Image size 240x240. Field of view 240x240 mm.
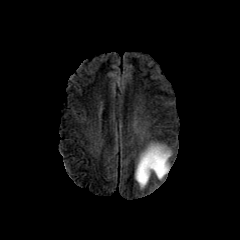
FLAIR magnetic resonance.
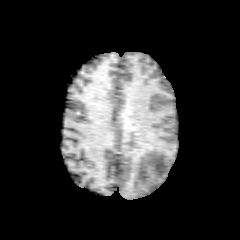
T1-weighted MRI.
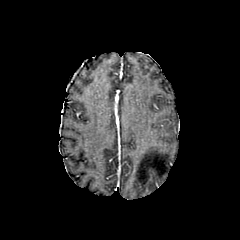
Post-contrast T1-weighted MR image of the same slice.
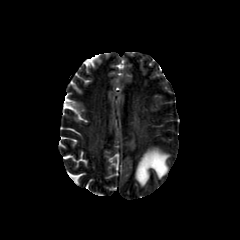
Same slice, T2-weighted MRI.
The edema lies within bbox=[135, 145, 170, 187].